Brain, Slice 76/155
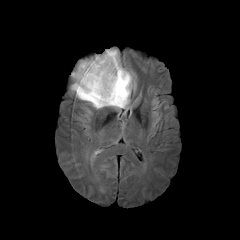
FLAIR MR image.
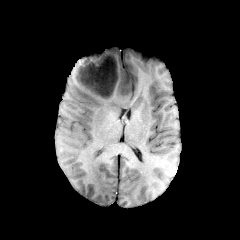
T1-weighted MRI of the same slice.
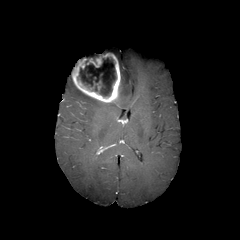
Same slice, post-contrast T1-weighted MR image.
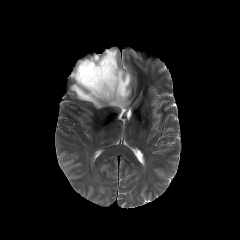
T2-weighted magnetic resonance.
Edema = (70,48,135,114).
Enhancing tumor = (72,53,120,104), (89,57,101,67).
Non-enhancing tumor core = (77,51,116,96).